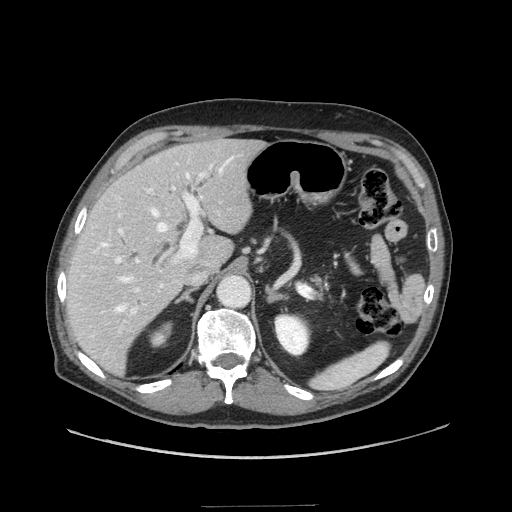 Abdomen. CT slice.
Pancreas = <bbox>312, 277, 322, 290</bbox>.